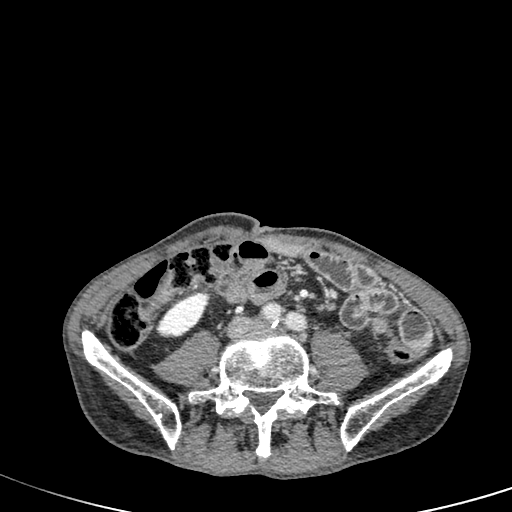 CT image
Kidney = <bbox>158, 293, 207, 335</bbox>.